512x512; Abdomen; CT; Slice 346 of 826 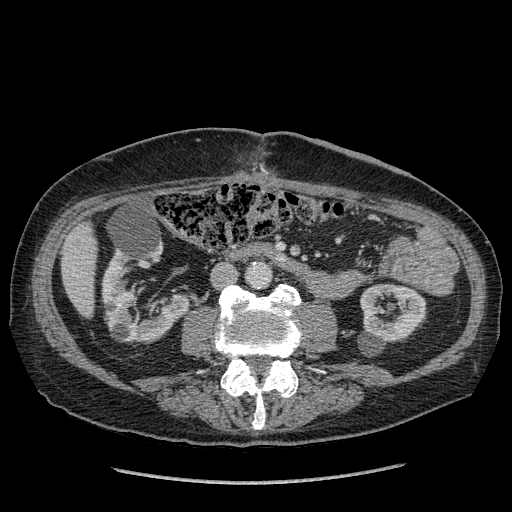

Segmented structures:
- liver: 61,221,95,317
- kidney: 102,250,133,326; 127,295,188,340; 360,284,425,341